Slice 45/85 | CT 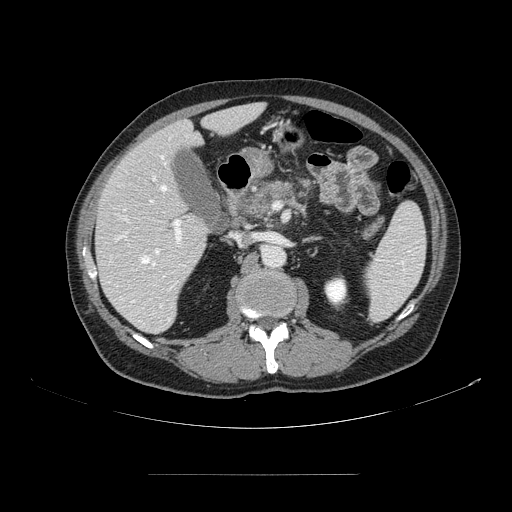

pancreas: <box>246,178,305,219</box>